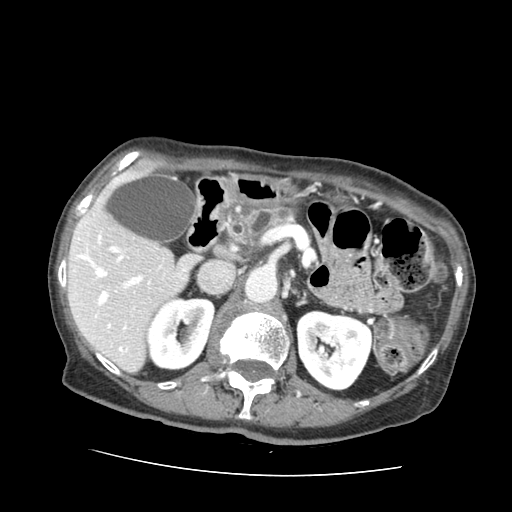

512x512. CT.
{
  "pancreas": [
    "[226,204,294,245]"
  ]
}